Brain. 240x240 px. Field of view 240x240 mm.
FLAIR MR image.
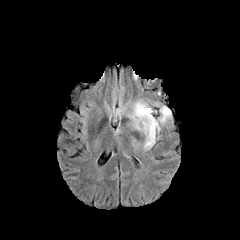
T1-weighted MR.
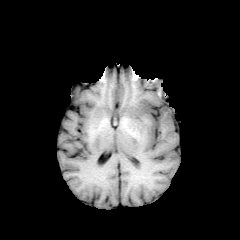
Post-contrast T1-weighted magnetic resonance.
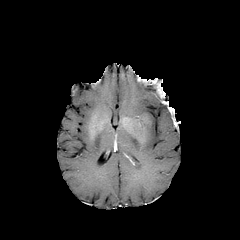
T2-weighted MR.
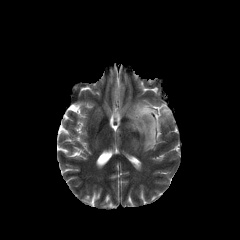
Findings:
* edema: box(126, 99, 172, 152)